Cardiac; MRI slice; Slice 57/120; Field of view 400x400 mm 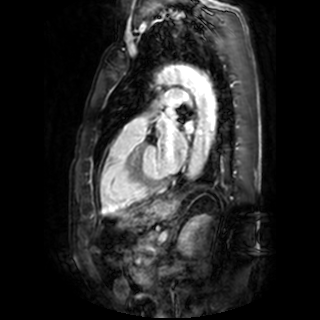
Left atrium: region(158, 126, 187, 173); region(184, 122, 191, 131).